512x512. Computed tomography. 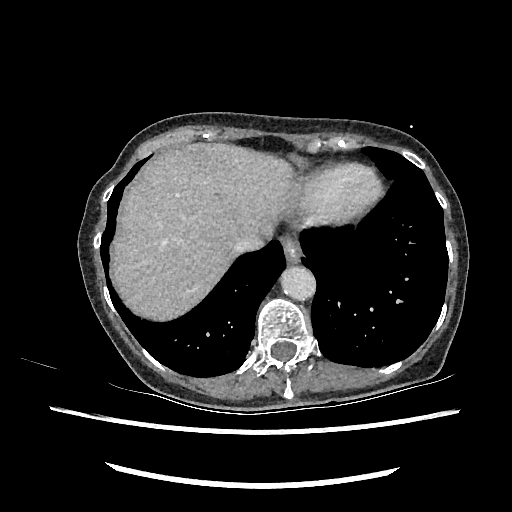
• liver: (x1=114, y1=143, x2=293, y2=318)